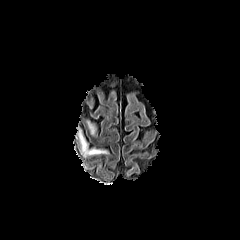
FLAIR MR.
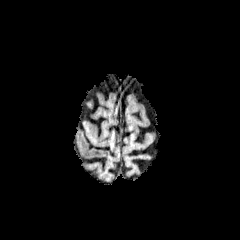
T1-weighted MR image of the same slice.
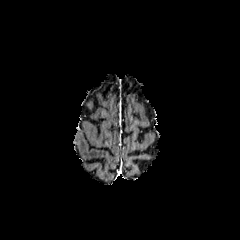
Post-contrast T1-weighted magnetic resonance.
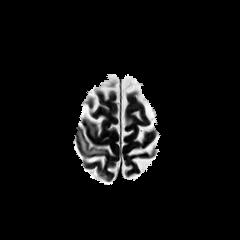
T2-weighted MRI.
Image size 240x240.
Segmented structures:
- edema: <box>78,130,106,154</box>